Head.
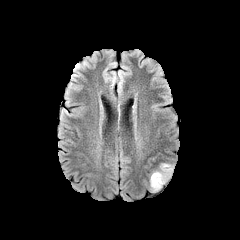
FLAIR magnetic resonance.
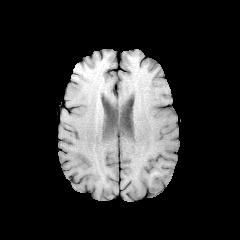
T1-weighted MR image of the same slice.
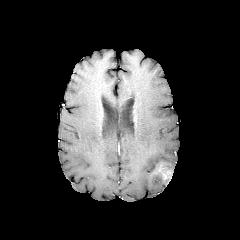
Post-contrast T1-weighted magnetic resonance.
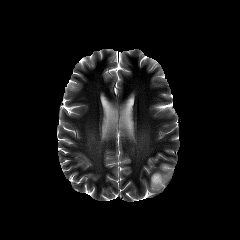
Same slice, T2-weighted MR image.
edema: {"x1": 150, "y1": 163, "x2": 174, "y2": 192}